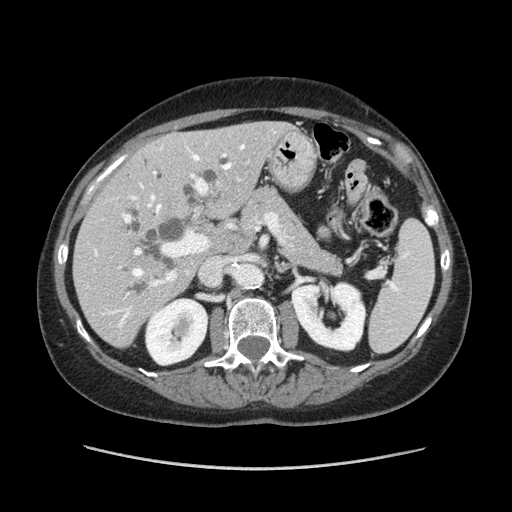
Computed tomography | Abdomen

Pancreas: bounding box [x1=238, y1=182, x2=344, y2=279].